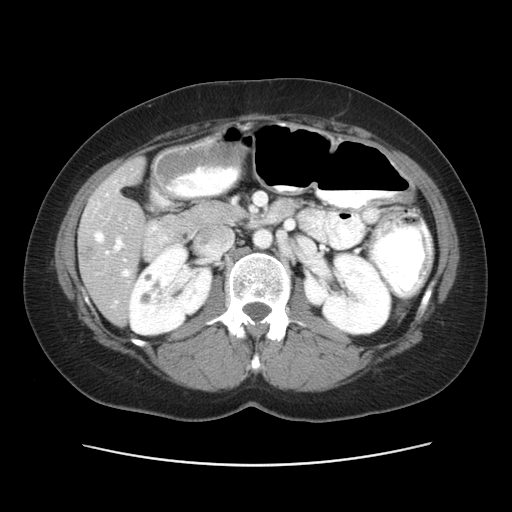 512x512; Liver; CT scan slice
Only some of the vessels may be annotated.
{"hepatic_vessel": ["x1=105, y1=251, x2=108, y2=253", "x1=124, y1=259, x2=125, y2=260", "x1=95, y1=232, x2=103, y2=241", "x1=114, y1=238, x2=121, y2=249", "x1=115, y1=301, x2=116, y2=302", "x1=122, y1=270, x2=129, y2=276"], "liver_tumor": ["x1=80, y1=246, x2=96, y2=263"]}